Slice index 82 | Head
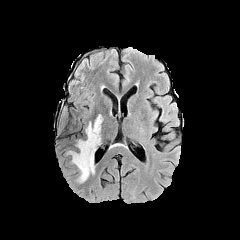
FLAIR MR.
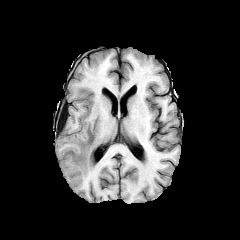
T1-weighted MRI.
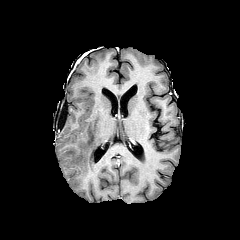
Same slice, post-contrast T1-weighted MR.
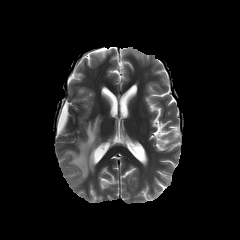
T2-weighted magnetic resonance of the same slice.
<segmentation>
  <edema>box(67, 114, 102, 182)</edema>
</segmentation>